Image width 383 mm. CT image. 512x512 px. 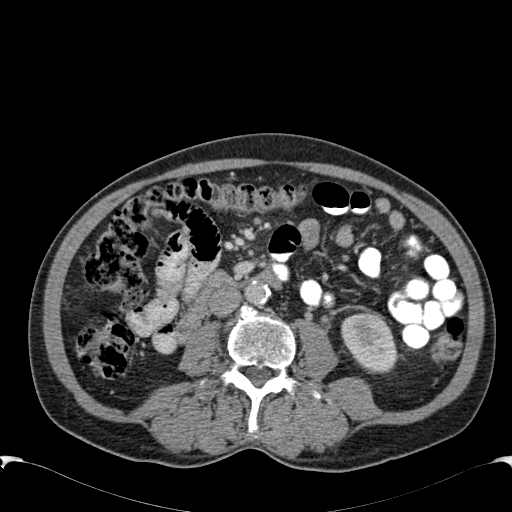

The kidney is located at 339, 315, 396, 371.